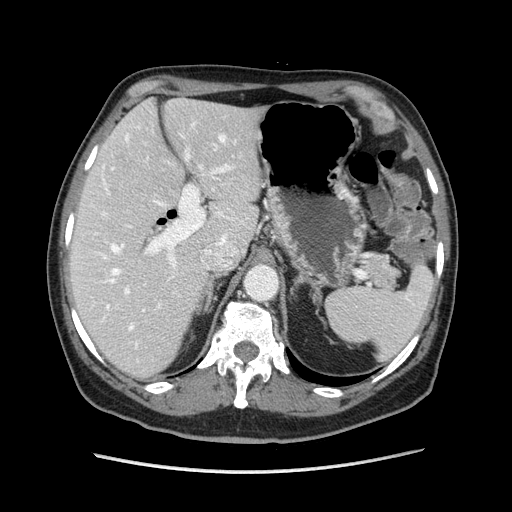
CT image. Abdomen. Findings:
- pancreas: x1=365, y1=255, x2=397, y2=288